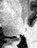

Magnetic resonance, Hippocampus

Posterior hippocampus — bbox=[11, 38, 18, 42].